Head
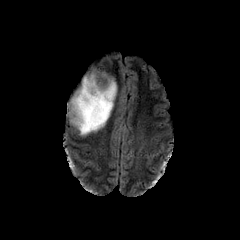
FLAIR magnetic resonance.
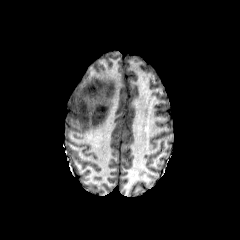
T1-weighted magnetic resonance.
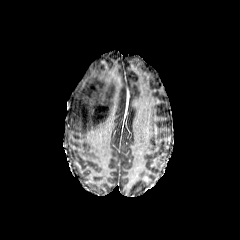
Same slice, post-contrast T1-weighted magnetic resonance.
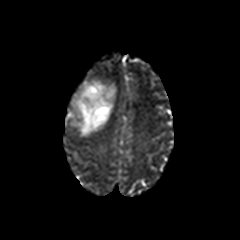
T2-weighted MR.
The edema is at 68:76:117:136.